Slice index 91 | Head
FLAIR MR image.
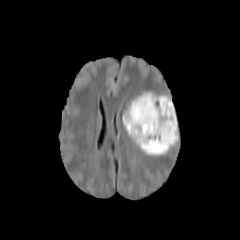
T1-weighted MRI.
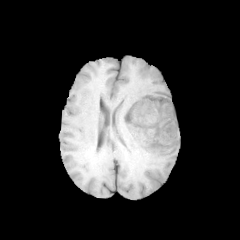
Post-contrast T1-weighted magnetic resonance.
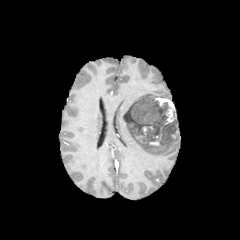
T2-weighted MR.
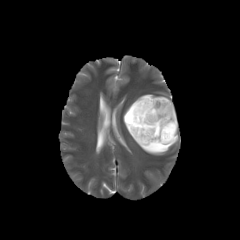
non-enhancing tumor core: box(124, 98, 178, 144) | edema: box(124, 91, 155, 114); box(137, 131, 178, 155); box(123, 115, 135, 140) | enhancing tumor: box(141, 125, 153, 135); box(137, 132, 161, 145); box(154, 96, 176, 124)